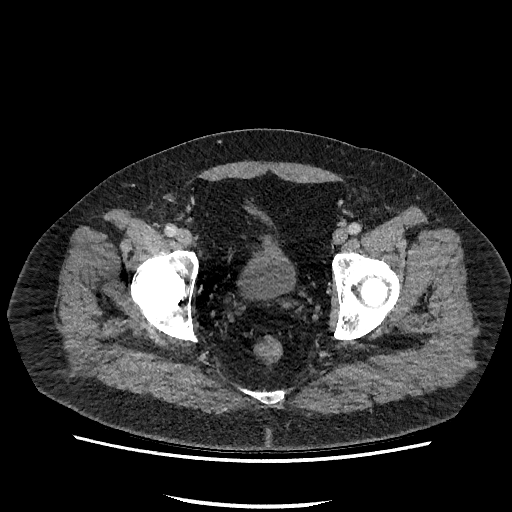 Image size 512x512; CT; Pelvis
2 urinary bladder regions appear at {"x1": 245, "y1": 204, "x2": 271, "y2": 226}, {"x1": 237, "y1": 234, "x2": 295, "y2": 300}.